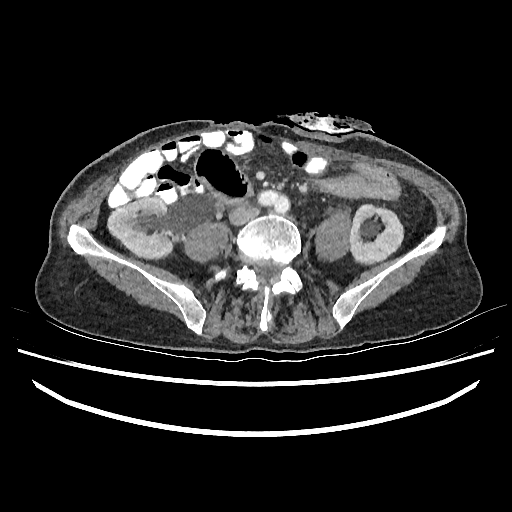 Abdomen | Image size 512x512 | CT slice
<segmentation>
  <kidney>x1=350 y1=205 x2=402 y2=262, x1=108 y1=197 x2=171 y2=257</kidney>
</segmentation>